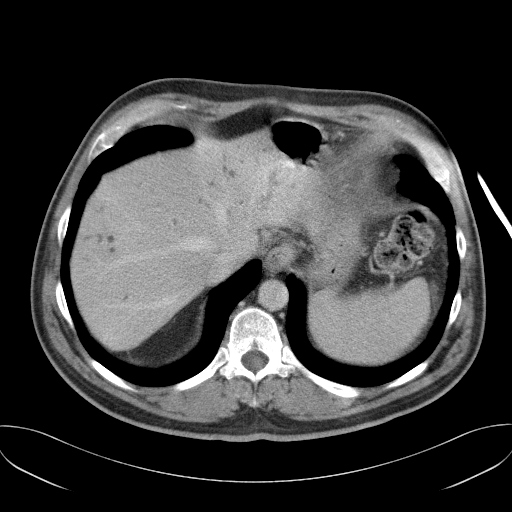 CT scan slice.

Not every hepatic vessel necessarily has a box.
6 hepatic vessel regions appear at bbox(145, 298, 174, 307); bbox(215, 202, 231, 224); bbox(246, 223, 248, 227); bbox(215, 246, 235, 279); bbox(155, 250, 168, 253); bbox(173, 238, 212, 249).